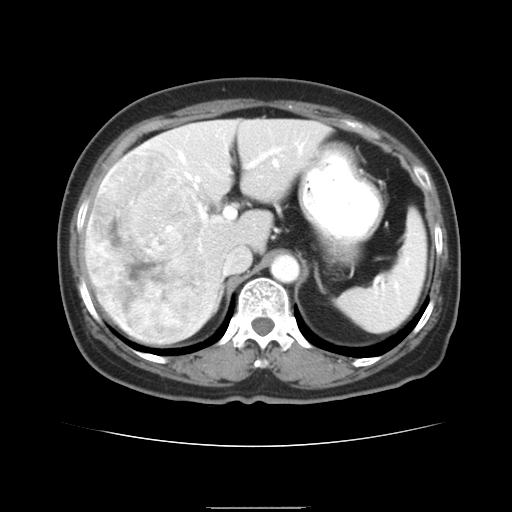 CT slice | Liver

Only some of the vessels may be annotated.
Hepatic vessel: bounding box box(209, 207, 235, 223); box(247, 148, 279, 167); box(194, 177, 199, 188); box(178, 152, 184, 161); box(185, 174, 190, 178); box(272, 161, 277, 165); box(295, 143, 302, 151); box(209, 168, 212, 171).
Liver tumor: bounding box box(86, 148, 208, 343).